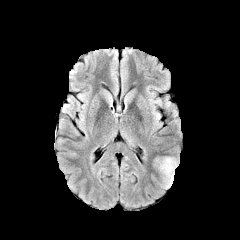
FLAIR MR image.
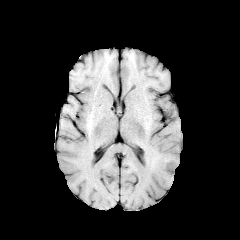
T1-weighted MRI of the same slice.
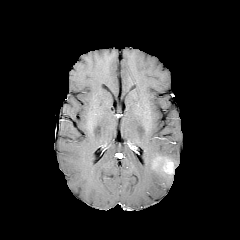
Post-contrast T1-weighted MR image.
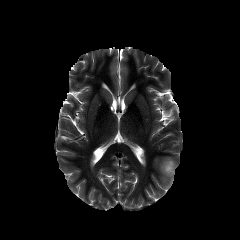
T2-weighted MR.
Head. 240x240 px.
{
  "enhancing_tumor": [
    "bbox(163, 161, 174, 174)"
  ],
  "edema": [
    "bbox(158, 157, 177, 188)"
  ]
}